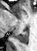 MRI slice
- posterior hippocampus: bbox(16, 28, 28, 43)